Slice index 122
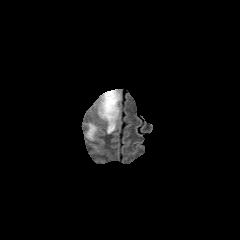
FLAIR MRI.
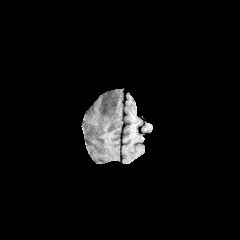
T1-weighted MR image.
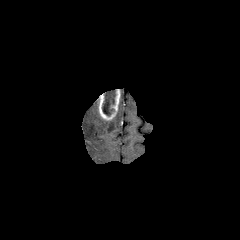
Post-contrast T1-weighted MR of the same slice.
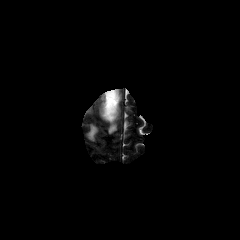
T2-weighted MR.
non-enhancing tumor core: [x1=103, y1=90, x2=115, y2=115] | enhancing tumor: [x1=98, y1=89, x2=120, y2=120] | edema: [x1=104, y1=105, x2=120, y2=133], [x1=84, y1=122, x2=98, y2=140]